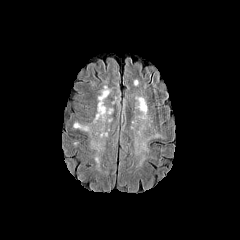
FLAIR MR image.
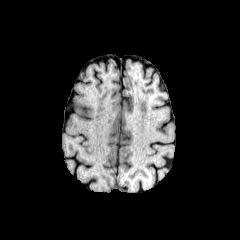
T1-weighted MRI.
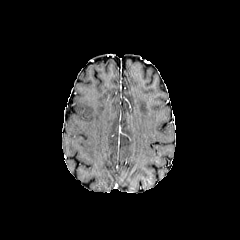
Post-contrast T1-weighted MR image of the same slice.
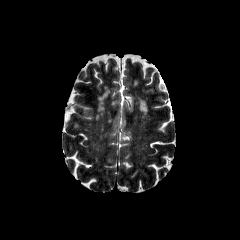
T2-weighted MR image.
Brain
Segmented structures:
* edema: 98 91 109 100, 98 103 104 119